CT image

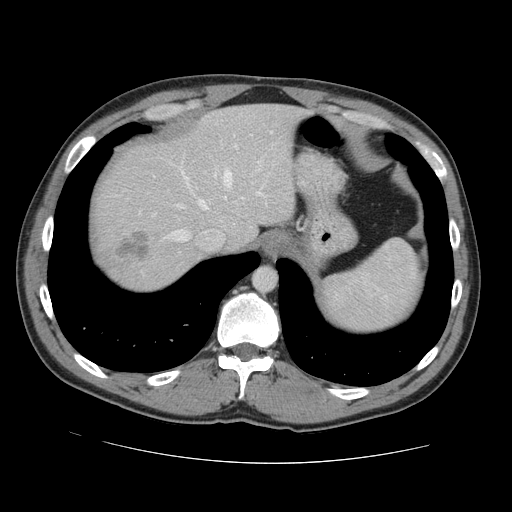

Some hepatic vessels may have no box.
Liver tumor at bbox(114, 233, 150, 261).
Largest 15 of 19 hepatic vessel regions at bbox(176, 203, 184, 207); bbox(178, 165, 189, 183); bbox(163, 230, 189, 241); bbox(190, 187, 196, 191); bbox(233, 201, 236, 203); bbox(152, 213, 155, 215); bbox(197, 198, 210, 209); bbox(255, 186, 263, 195); bbox(214, 171, 216, 176); bbox(233, 144, 236, 147); bbox(138, 211, 140, 214); bbox(223, 196, 225, 198); bbox(240, 197, 243, 201); bbox(222, 170, 230, 188); bbox(257, 161, 259, 164).